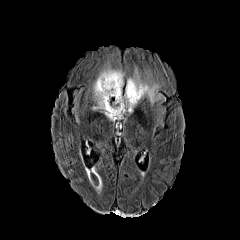
FLAIR MR image.
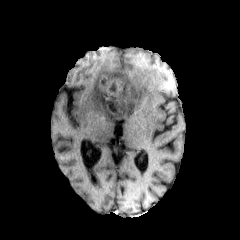
Same slice, T1-weighted MRI.
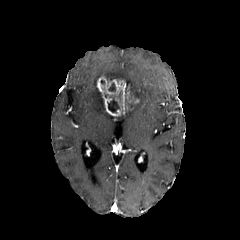
Same slice, post-contrast T1-weighted MRI.
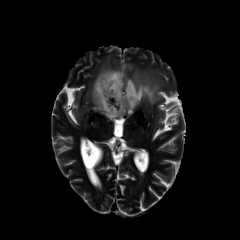
T2-weighted magnetic resonance.
Brain | Image size 240x240
non-enhancing tumor core: <bbox>108, 95, 120, 113</bbox> | edema: <bbox>155, 109, 164, 124</bbox>, <bbox>88, 59, 125, 121</bbox>, <bbox>125, 67, 166, 115</bbox> | enhancing tumor: <bbox>96, 76, 132, 116</bbox>